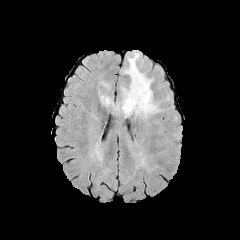
FLAIR MR.
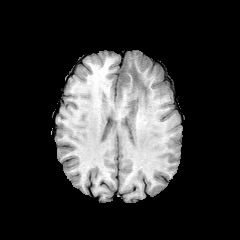
T1-weighted magnetic resonance.
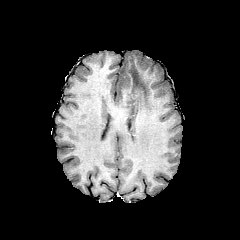
Same slice, post-contrast T1-weighted MRI.
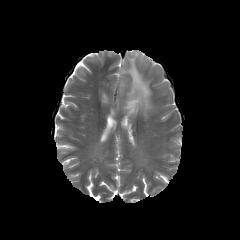
T2-weighted magnetic resonance.
edema:
  - box(111, 51, 155, 119)